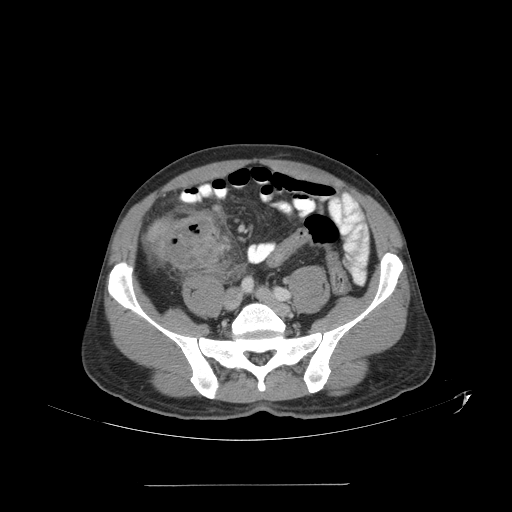

512x512. CT slice.
<segmentation>
  <colon_tumor>[147,217,220,268]</colon_tumor>
</segmentation>